Abdomen. CT. Image size 512x512. 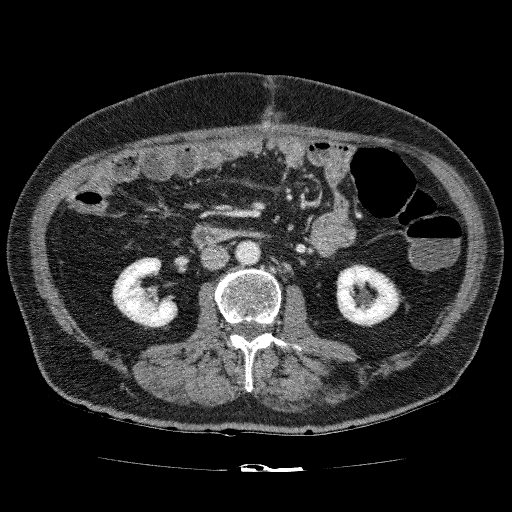 <segmentation>
  <kidney>region(337, 265, 398, 325); region(113, 258, 176, 327)</kidney>
</segmentation>